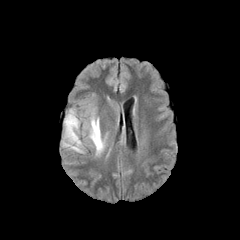
FLAIR MR.
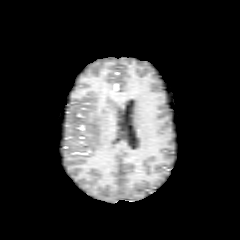
T1-weighted MRI.
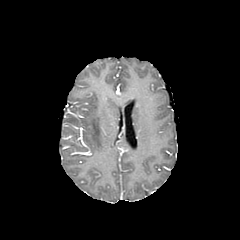
Post-contrast T1-weighted MR.
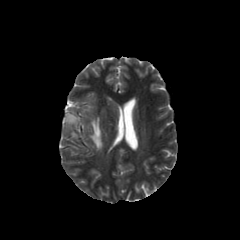
T2-weighted MR image.
Brain, 240x240
edema:
  - (64,114,80,143)
  - (90,118,102,151)